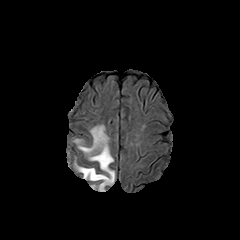
FLAIR MRI.
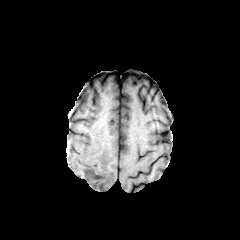
T1-weighted MRI.
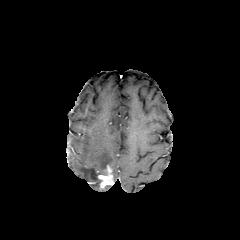
Post-contrast T1-weighted magnetic resonance.
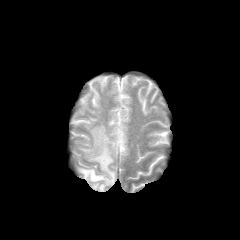
T2-weighted magnetic resonance.
240x240 px
Edema at region(74, 125, 113, 191).
Non-enhancing tumor core at region(94, 171, 104, 188).
Enhancing tumor at region(98, 167, 113, 189).